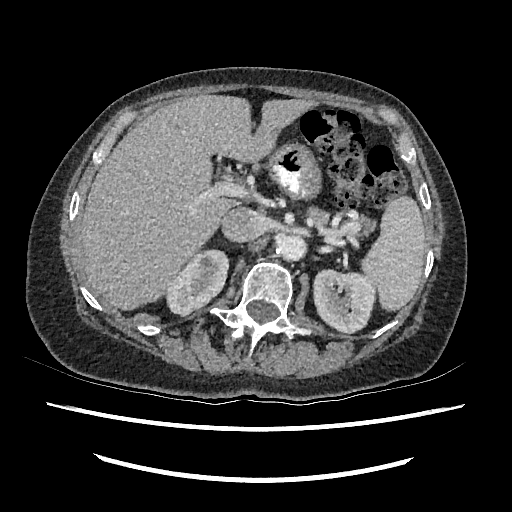 CT
Kidney: bounding box [314, 270, 376, 333], [167, 250, 228, 315].
Liver: bounding box [83, 95, 316, 309].